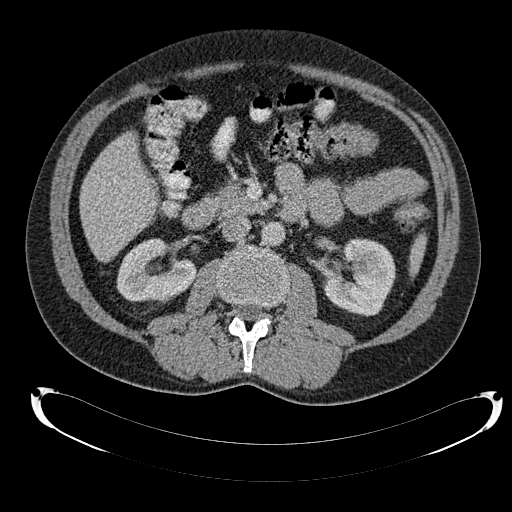
CT scan slice; Abdomen

Liver: <box>80,134,156,261</box>.
Kidney: <box>317,239,394,315</box>, <box>117,239,195,300</box>.